Slice 23/40; Computed tomography 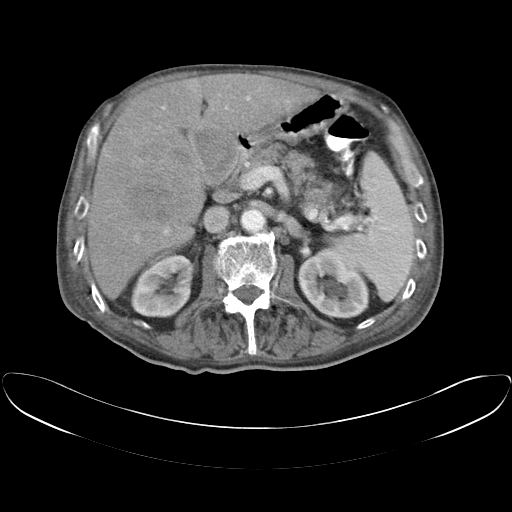 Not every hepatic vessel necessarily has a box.
liver_tumor:
  - [x1=123, y1=142, x2=201, y2=227]
hepatic_vessel:
  - [x1=159, y1=126, x2=160, y2=128]
  - [x1=161, y1=105, x2=165, y2=109]
  - [x1=163, y1=227, x2=170, y2=235]
  - [x1=225, y1=105, x2=228, y2=109]
  - [x1=246, y1=96, x2=250, y2=100]